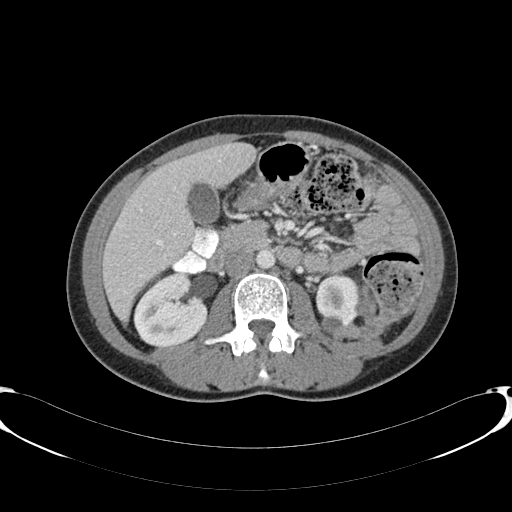

CT.
Liver at l=103, t=143, r=254, b=319.
Kidney at l=317, t=276, r=357, b=326; l=135, t=274, r=206, b=345.